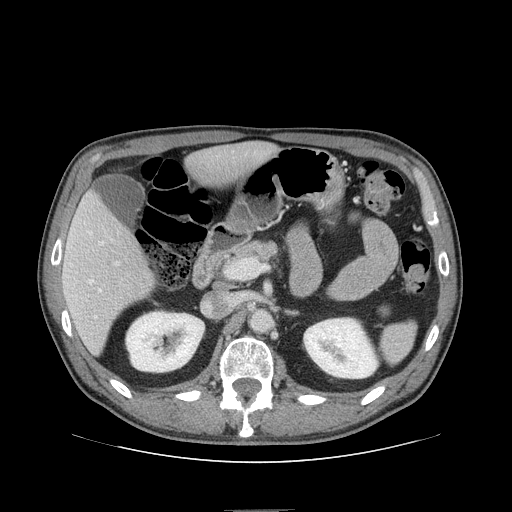 Computed tomography
Pancreas: 237:241:277:261.